512x512 | Slice 24 of 36 | Computed tomography

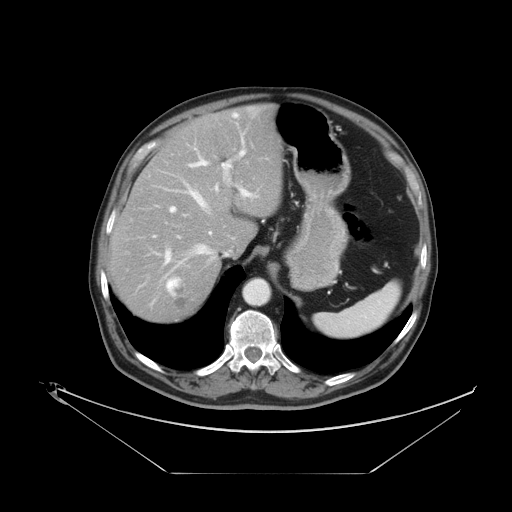
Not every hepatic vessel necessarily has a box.
* hepatic vessel: 194 146 196 150, 154 249 171 264, 238 185 258 198, 164 244 214 294, 209 231 211 233, 250 109 255 115, 164 188 173 190, 189 154 208 167, 184 182 185 183, 222 162 230 172, 169 205 175 211, 177 186 210 212, 235 132 245 159, 213 185 217 191